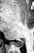

MR
Segmented structures:
- posterior hippocampus: rect(14, 40, 23, 47)